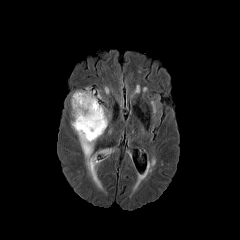
FLAIR MR.
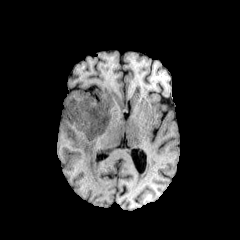
T1-weighted MRI of the same slice.
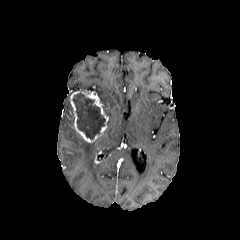
Same slice, post-contrast T1-weighted MRI.
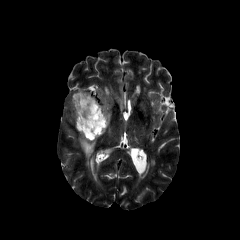
Same slice, T2-weighted MR image.
240x240
The non-enhancing tumor core is bounded by 72, 94, 105, 139. 2 edema regions appear at 78, 135, 95, 158; 101, 148, 118, 161. The enhancing tumor appears at 69, 89, 108, 142.